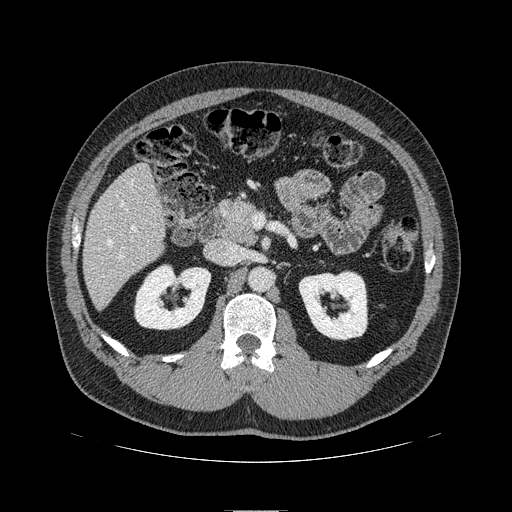

CT slice

Pancreas: bounding box region(221, 200, 255, 244).